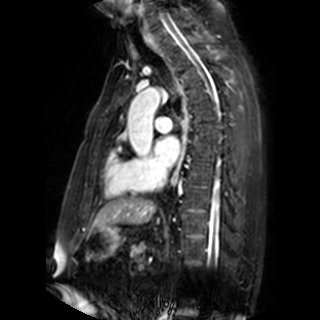 MRI. Cardiac. The left atrium is located at region(155, 136, 178, 166).